CT, Slice 524/908, Image size 512x512

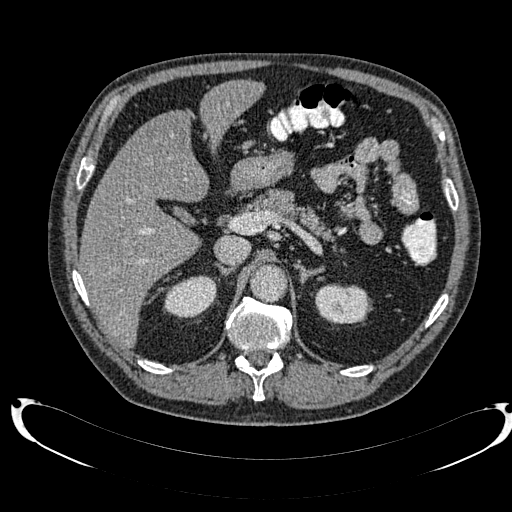

kidney: region(316, 284, 370, 323); region(164, 276, 216, 317) | liver lesion: region(147, 112, 186, 149) | liver: region(80, 111, 207, 346); region(201, 80, 263, 145)